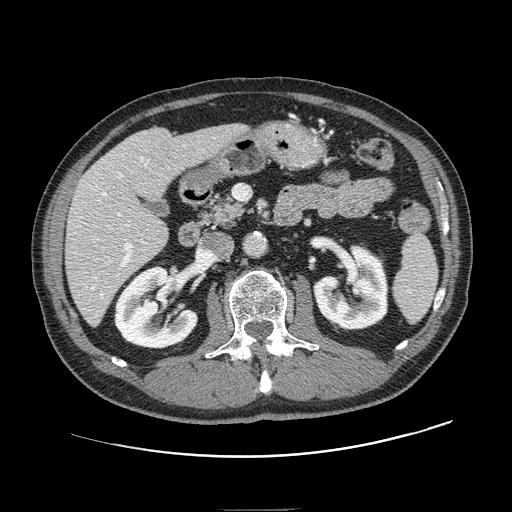
CT scan slice.

The pancreas is at {"x1": 203, "y1": 192, "x2": 248, "y2": 228}.